Brain
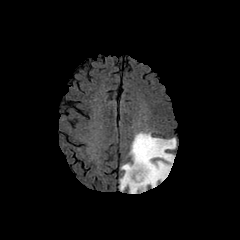
FLAIR MR image.
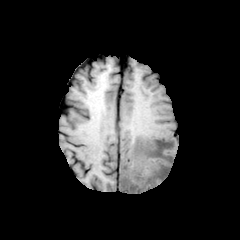
T1-weighted MRI.
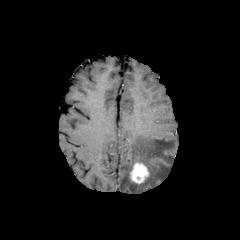
Post-contrast T1-weighted MR of the same slice.
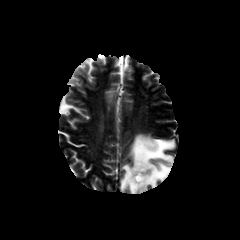
T2-weighted magnetic resonance.
The enhancing tumor appears at 129, 161, 149, 184. The edema is located at 120, 132, 175, 193.